CT image, Slice index 40
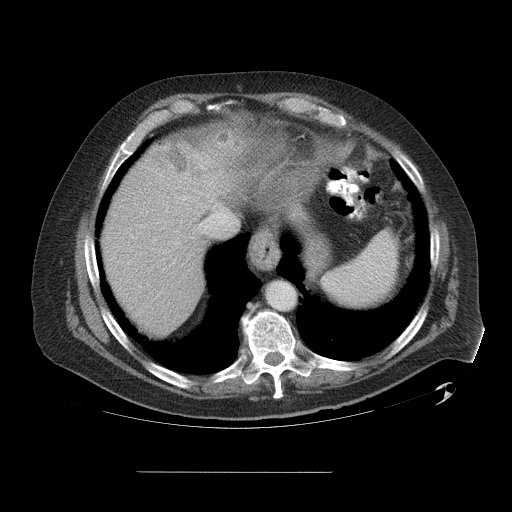

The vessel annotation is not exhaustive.
hepatic_vessel:
  - (left=162, top=250, right=170, bottom=254)
  - (left=172, top=241, right=179, bottom=245)
  - (left=197, top=210, right=236, bottom=235)
  - (left=162, top=258, right=164, bottom=259)
liver_tumor:
  - (left=219, top=133, right=242, bottom=145)
  - (left=165, top=145, right=188, bottom=172)